Image size 240x240; Head; Slice 111 of 155
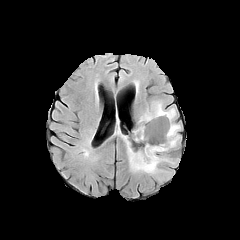
FLAIR MRI.
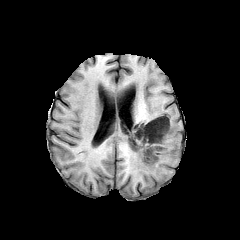
Same slice, T1-weighted magnetic resonance.
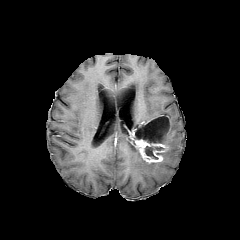
Same slice, post-contrast T1-weighted MRI.
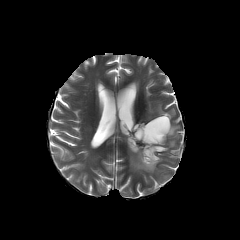
Same slice, T2-weighted MRI.
{"non-enhancing_tumor_core": ["(130, 115, 169, 159)"], "enhancing_tumor": ["(135, 139, 166, 163)"], "edema": ["(144, 102, 180, 151)", "(123, 136, 169, 176)"]}